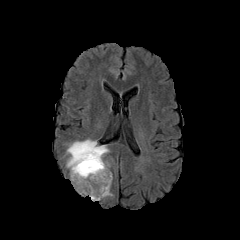
FLAIR magnetic resonance.
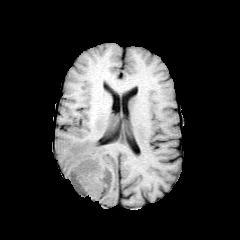
T1-weighted MR of the same slice.
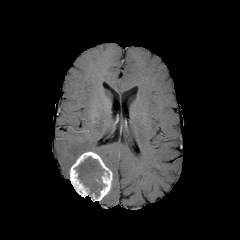
Post-contrast T1-weighted magnetic resonance.
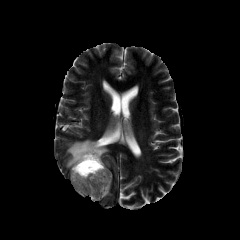
T2-weighted MR image.
The edema is located at x1=66 y1=139 x2=109 y2=168. The non-enhancing tumor core lies within x1=75 y1=156 x2=103 y2=196. The enhancing tumor is at x1=70 y1=152 x2=112 y2=201.